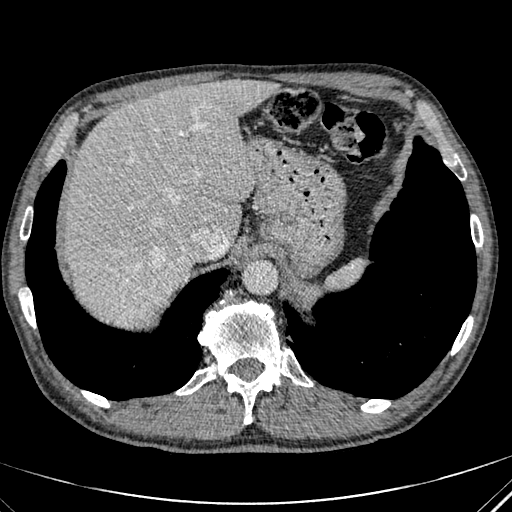

CT scan slice
Liver: bounding box x1=66 y1=79 x2=277 y2=322.